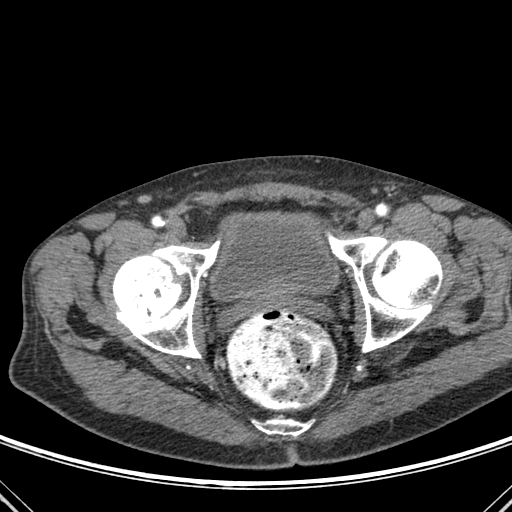

CT, Lower abdomen, 512x512 px

The urinary bladder lies within region(212, 210, 343, 298). 3 bone regions are located at region(253, 419, 311, 436); region(113, 241, 219, 358); region(328, 231, 442, 352).